Brain; Field of view 240x240 mm
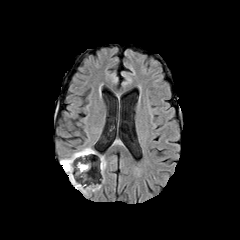
FLAIR MRI.
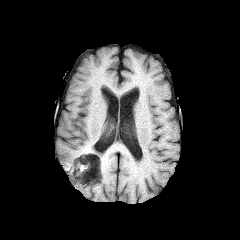
T1-weighted MR.
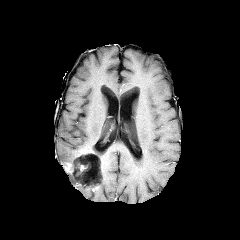
Same slice, post-contrast T1-weighted MR image.
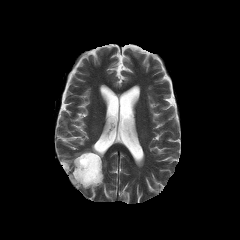
T2-weighted magnetic resonance of the same slice.
Enhancing tumor: <box>77,149,91,156</box>.
Edema: <box>60,149,88,189</box>.
Non-enhancing tumor core: <box>75,152,105,180</box>.